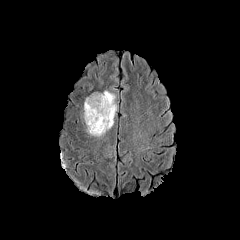
FLAIR MR image.
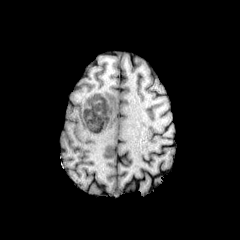
Same slice, T1-weighted MRI.
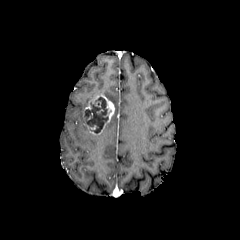
Post-contrast T1-weighted MRI.
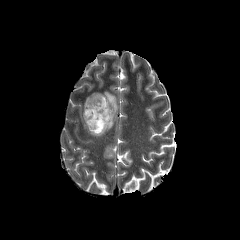
Same slice, T2-weighted MR image.
Non-enhancing tumor core at (left=84, top=96, right=108, bottom=133).
Enhancing tumor at (left=87, top=125, right=102, bottom=135), (left=92, top=95, right=114, bottom=122).
Edema at (left=84, top=90, right=115, bottom=109), (left=103, top=104, right=117, bottom=131).